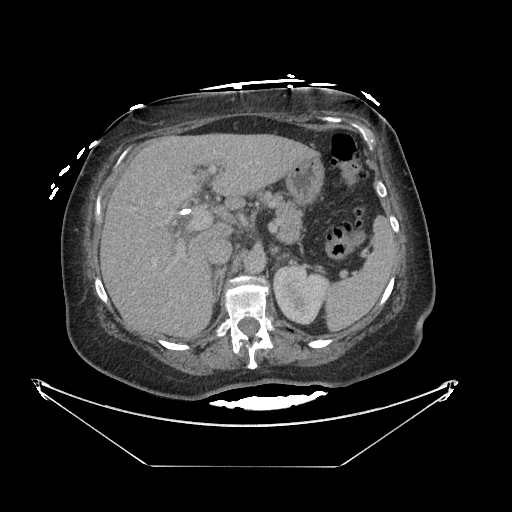

512x512 px. CT image. pancreas:
  - [263,194,301,242]